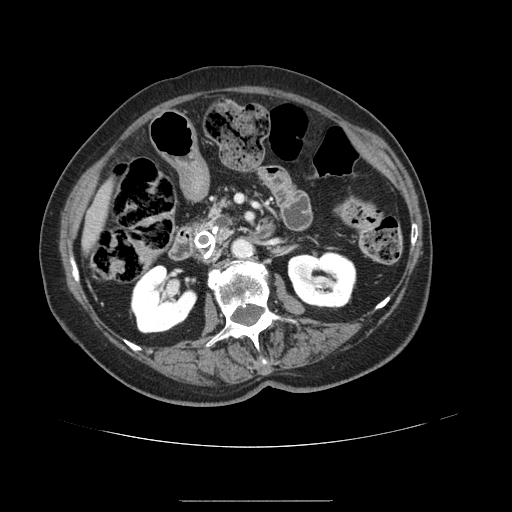 CT image, Abdomen
{
  "pancreas": [
    "[x1=190, y1=206, x2=234, y2=248]"
  ]
}